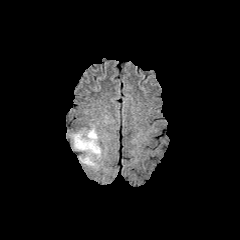
FLAIR MRI.
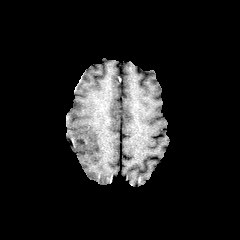
T1-weighted MRI of the same slice.
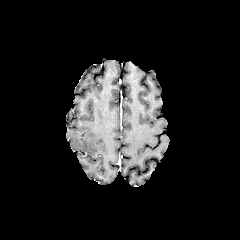
Post-contrast T1-weighted MRI.
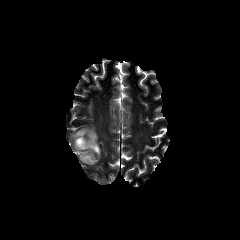
T2-weighted MRI.
Head
Annotated regions:
* edema: x1=70 y1=124 x2=103 y2=167